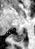
35x49, MR, Medial temporal lobe

Posterior hippocampus = box(13, 33, 25, 41).